FLAIR MR image.
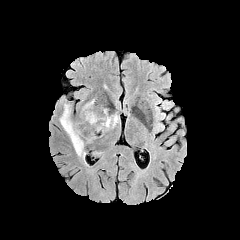
T1-weighted MR image.
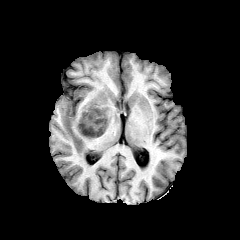
Post-contrast T1-weighted MRI.
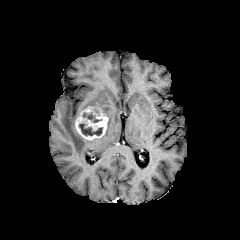
T2-weighted MR image.
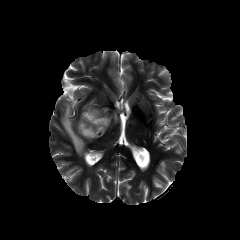
Image size 240x240. Brain.
* enhancing tumor: bbox=[75, 106, 108, 139]
* non-enhancing tumor core: bbox=[79, 123, 93, 135]; bbox=[93, 127, 102, 135]; bbox=[82, 112, 98, 122]
* edema: bbox=[60, 103, 86, 158]; bbox=[107, 112, 120, 129]